CT scan slice.

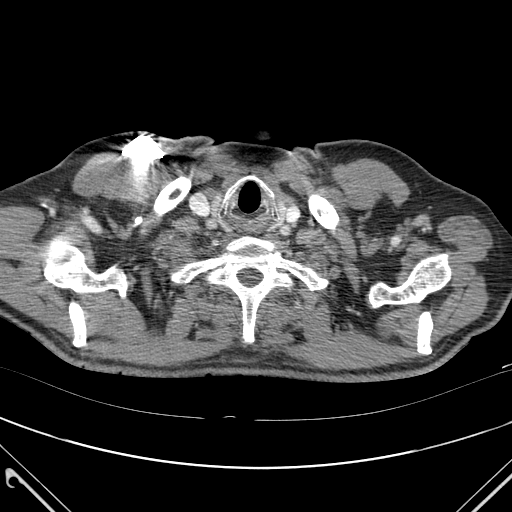

Annotated regions:
• bone: (left=69, top=303, right=85, bottom=346), (left=370, top=255, right=450, bottom=306), (left=154, top=176, right=190, bottom=215), (left=172, top=237, right=327, bottom=342), (left=45, top=239, right=127, bottom=297), (left=309, top=195, right=337, bottom=228), (left=417, top=312, right=432, bottom=354)